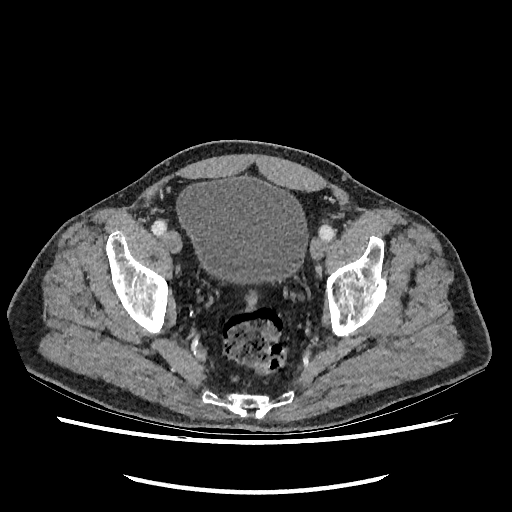

Pelvis, CT image
The urinary bladder lies within <box>177,175,308,283</box>.